Computed tomography. Abdomen.
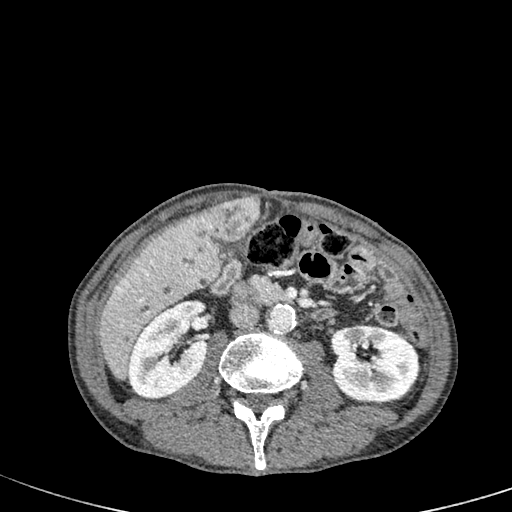 Liver lesion — x1=198 y1=196 x2=259 y2=240.
Kidney — x1=128 y1=301 x2=208 y2=397, x1=332 y1=326 x2=418 y2=401.
Liver — x1=99 y1=209 x2=221 y2=380.